Slice 71/155, Head, Image size 240x240
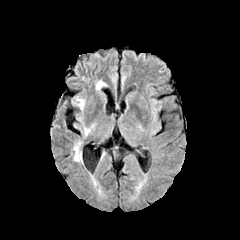
FLAIR magnetic resonance.
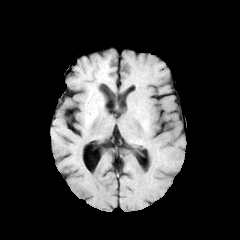
T1-weighted MR image of the same slice.
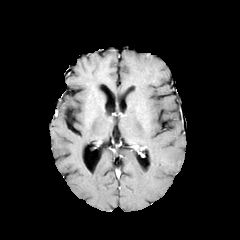
Post-contrast T1-weighted MR of the same slice.
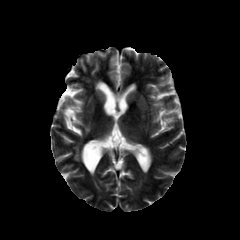
Same slice, T2-weighted MR image.
edema:
  - 94,80,105,91
  - 74,97,84,110
  - 73,142,82,161